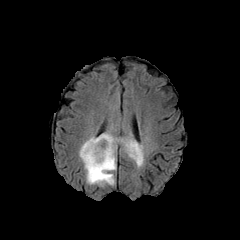
FLAIR MRI.
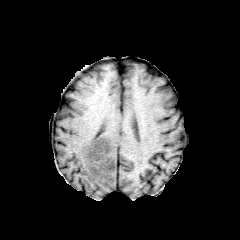
T1-weighted MR.
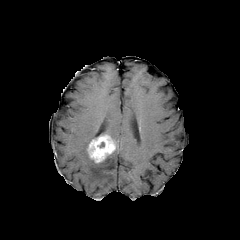
Post-contrast T1-weighted MR of the same slice.
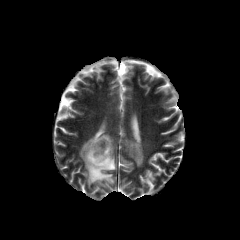
T2-weighted MR of the same slice.
Image size 240x240.
Findings:
- enhancing tumor: 86, 134, 117, 163
- edema: 79, 134, 116, 187; 101, 130, 144, 167